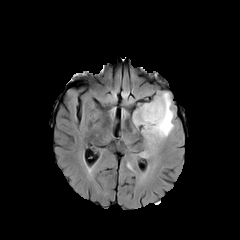
FLAIR MR.
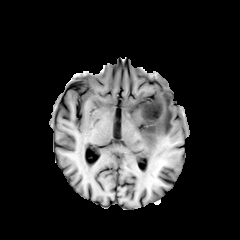
Same slice, T1-weighted MR.
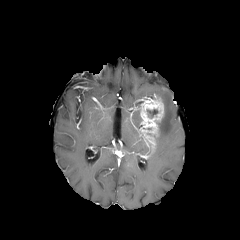
Post-contrast T1-weighted MR image.
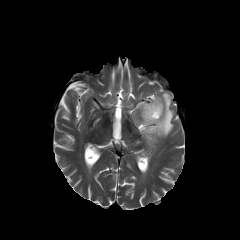
T2-weighted MR.
Image size 240x240
• enhancing tumor: 140:95:164:142
• edema: 133:109:140:127, 151:91:174:138